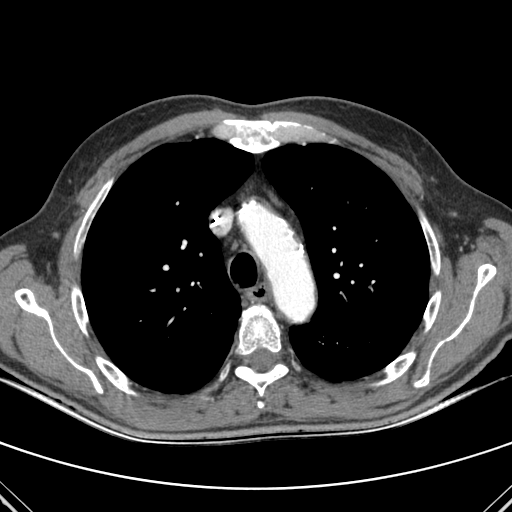 CT image

Lung = box=[262, 143, 429, 381]; box=[81, 138, 254, 393].
Bone = box=[414, 371, 429, 387]; box=[378, 351, 415, 384]; box=[96, 356, 135, 394]; box=[222, 120, 298, 152]; box=[237, 305, 280, 355]; box=[424, 291, 440, 330]; box=[74, 179, 112, 254]; box=[14, 288, 102, 393]; box=[428, 264, 496, 365]; box=[71, 286, 88, 334]; box=[421, 213, 440, 274]; box=[235, 364, 288, 395].